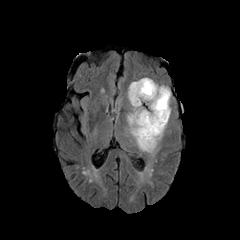
FLAIR MR image.
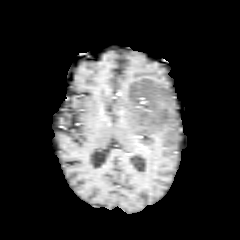
T1-weighted MR.
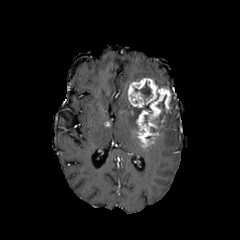
Post-contrast T1-weighted MR image.
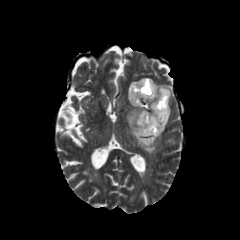
T2-weighted magnetic resonance of the same slice.
Non-enhancing tumor core: l=141, t=82, r=151, b=101; l=144, t=96, r=166, b=123.
Enhancing tumor: l=128, t=78, r=170, b=145.
Edema: l=153, t=80, r=170, b=91; l=126, t=99, r=171, b=154.